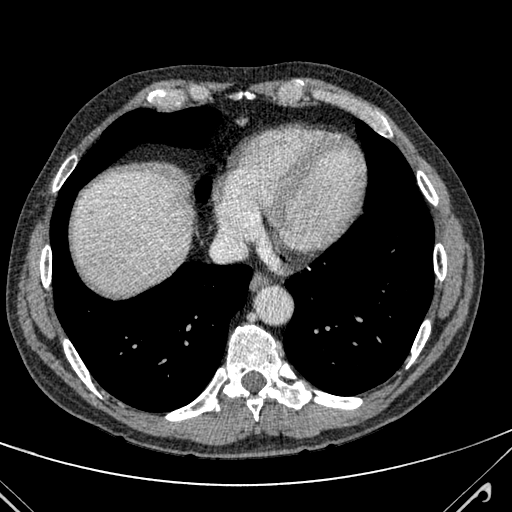
CT slice
The focal liver lesion appears at {"x1": 178, "y1": 208, "x2": 193, "y2": 225}. The liver appears at {"x1": 72, "y1": 170, "x2": 193, "y2": 291}.